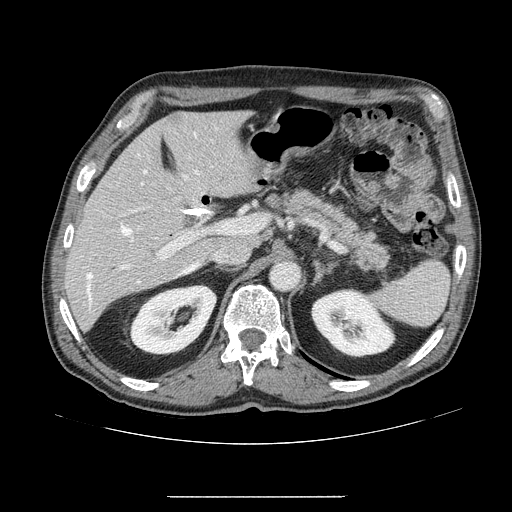
CT scan slice | 512x512 px

pancreas: rect(263, 185, 394, 274)